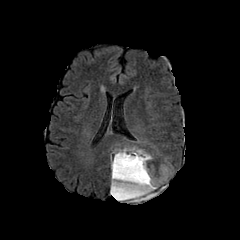
FLAIR MR image.
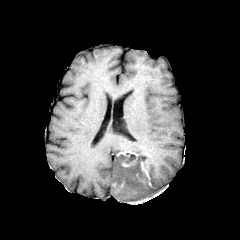
T1-weighted MRI.
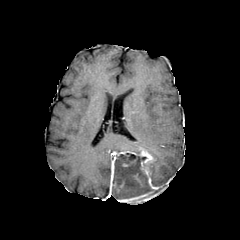
Post-contrast T1-weighted MR image.
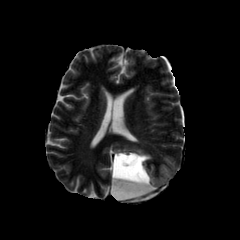
T2-weighted magnetic resonance of the same slice.
non-enhancing_tumor_core:
  - box(110, 151, 161, 198)
edema:
  - box(114, 148, 144, 153)
  - box(144, 160, 157, 185)
  - box(120, 180, 140, 193)
enhancing_tumor:
  - box(144, 169, 157, 189)
  - box(140, 152, 151, 167)
  - box(110, 152, 125, 193)
  - box(118, 192, 151, 201)